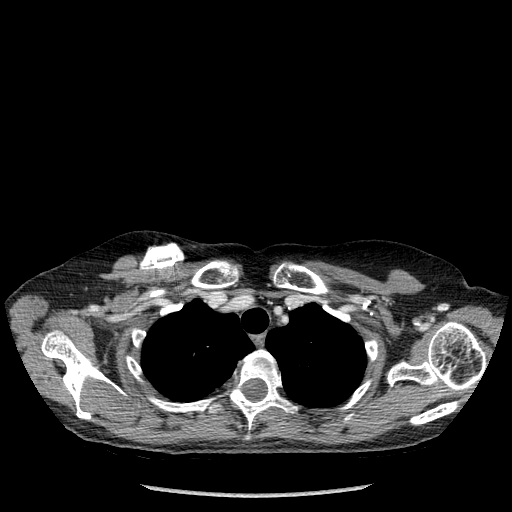

CT image.
Lung: bounding box bbox=[141, 299, 268, 401]; bbox=[265, 303, 366, 407].
Bone: bounding box bbox=[273, 263, 328, 294]; bbox=[225, 349, 297, 429]; bbox=[126, 356, 141, 380]; bbox=[321, 300, 350, 321]; bbox=[148, 397, 220, 412]; bbox=[365, 339, 377, 361]; bbox=[156, 299, 182, 315]; bbox=[410, 401, 458, 424]; bbox=[387, 322, 486, 390]; bbox=[191, 260, 238, 289]; bbox=[131, 328, 145, 347]; bbox=[41, 330, 125, 419]; bbox=[341, 380, 370, 409].